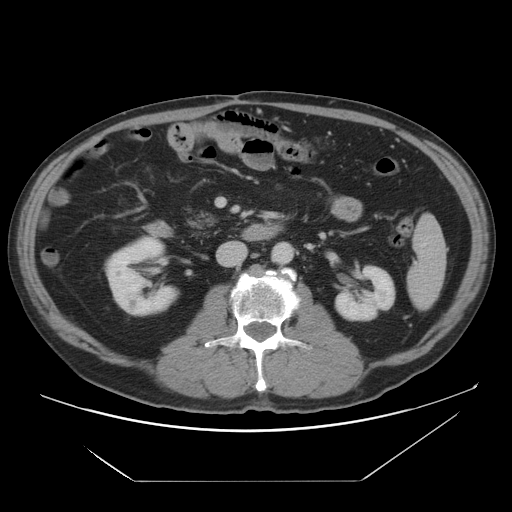

CT scan slice | Abdomen
Kidney at x1=108 y1=238 x2=173 y2=313, x1=336 y1=267 x2=393 y2=319.